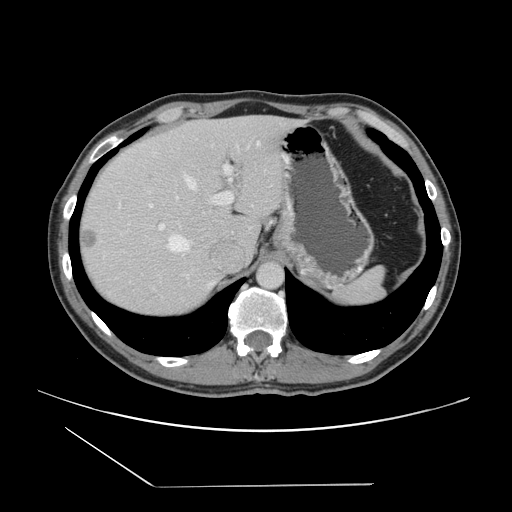

CT slice. Abdomen.
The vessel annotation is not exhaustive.
Liver tumor = left=85, top=228, right=96, bottom=250.
Hepatic vessel = left=249, top=227, right=250, bottom=228; left=229, top=180, right=231, bottom=181; left=171, top=240, right=176, bottom=244; left=118, top=207, right=120, bottom=209; left=229, top=175, right=232, bottom=179; left=257, top=142, right=259, bottom=144; left=224, top=164, right=232, bottom=173; left=188, top=242, right=188, bottom=246; left=191, top=269, right=193, bottom=270; left=236, top=145, right=237, bottom=147; left=119, top=204, right=120, bottom=206; left=229, top=192, right=232, bottom=195; left=185, top=175, right=195, bottom=188.